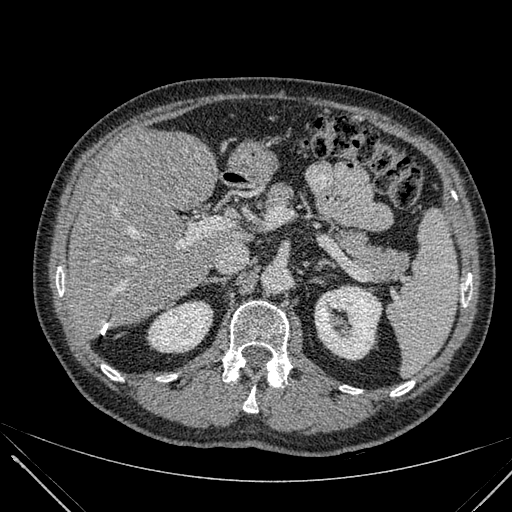
Abdomen; CT
2 kidney regions appear at <bbox>315, 287, 381, 359</bbox>, <bbox>149, 302, 211, 351</bbox>. 2 liver regions appear at <bbox>236, 146, 278, 180</bbox>, <bbox>67, 128, 253, 335</bbox>.